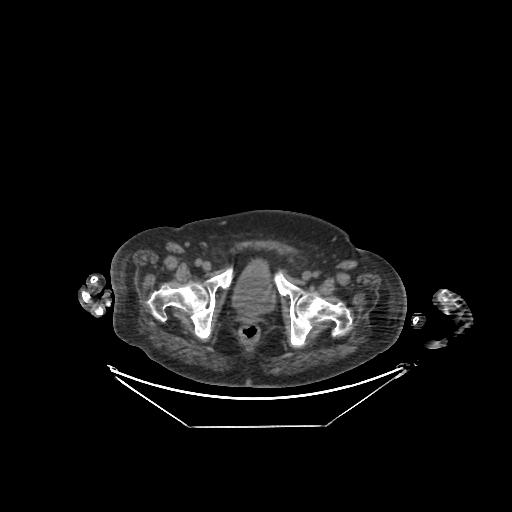

Lower abdomen. CT scan slice. The urinary bladder lies within 232, 258, 276, 317.